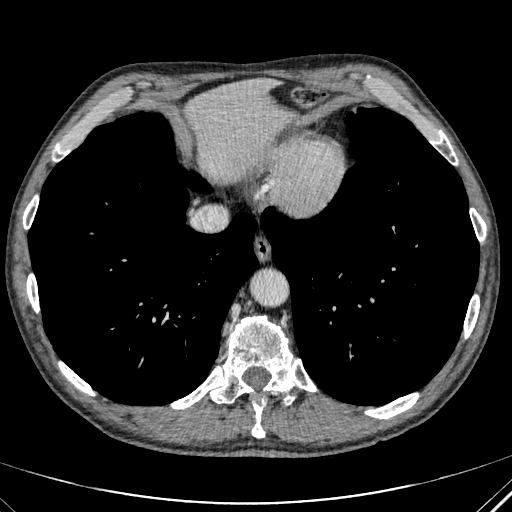 CT scan slice
Liver at <box>184,79,293,180</box>.